FLAIR MR image.
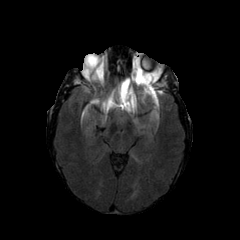
T1-weighted magnetic resonance.
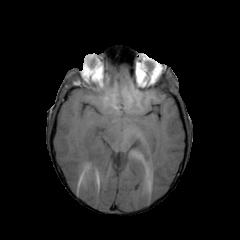
Post-contrast T1-weighted magnetic resonance.
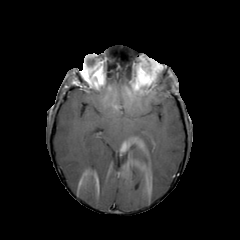
T2-weighted MR image.
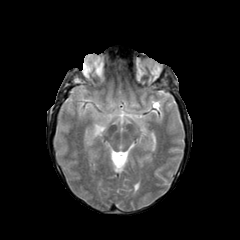
enhancing tumor: region(142, 72, 153, 83) | edema: region(123, 79, 133, 95); region(112, 96, 135, 111); region(102, 100, 111, 113); region(142, 76, 163, 114) | non-enhancing tumor core: region(86, 62, 102, 80); region(132, 67, 155, 91)